FLAIR magnetic resonance.
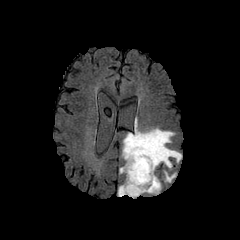
T1-weighted MR.
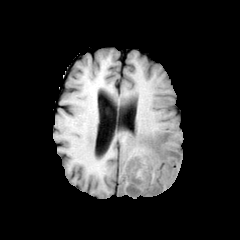
Post-contrast T1-weighted MR image.
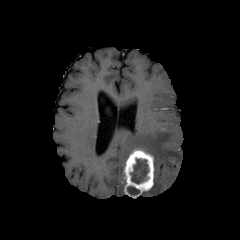
T2-weighted MR.
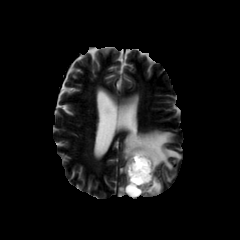
Findings:
• edema: 122 117 181 171, 162 170 175 182, 118 184 126 196, 143 174 162 194
• non-enhancing tumor core: 131 159 147 183, 128 186 139 194
• enhancing tumor: 123 148 154 197